CT slice. Image size 512x512. Liver.
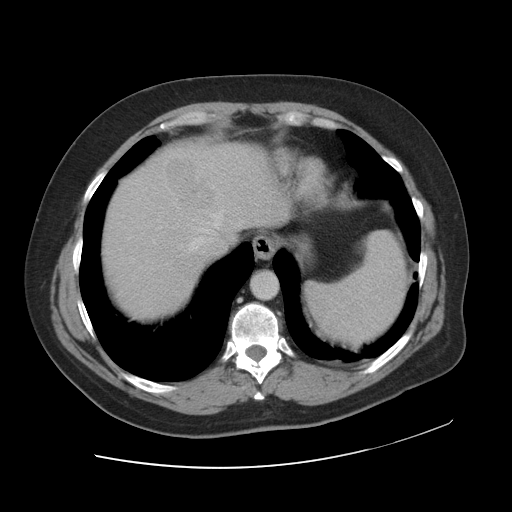 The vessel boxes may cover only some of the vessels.
<segmentation>
  <hepatic_vessel>bbox(189, 237, 227, 260); bbox(200, 228, 212, 232); bbox(214, 232, 216, 234); bbox(211, 214, 221, 218); bbox(156, 227, 160, 229); bbox(214, 222, 220, 227)</hepatic_vessel>
  <liver_tumor>bbox(167, 157, 218, 216)</liver_tumor>
</segmentation>